36x48, Slice index 13, MRI
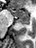

<segmentation>
  <posterior_hippocampus>x1=17 y1=20 x2=28 y2=25</posterior_hippocampus>
  <anterior_hippocampus>x1=10 y1=8 x2=29 y2=19</anterior_hippocampus>
</segmentation>